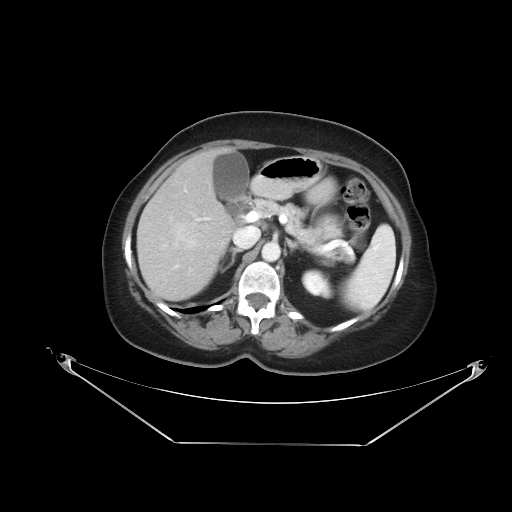

CT

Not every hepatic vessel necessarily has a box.
liver_tumor:
  - 177:238:195:248
hepatic_vessel:
  - 174:265:177:268
  - 184:189:186:191
  - 174:243:175:246
  - 195:217:208:220
  - 246:215:250:220
  - 188:269:190:274
  - 234:228:259:246